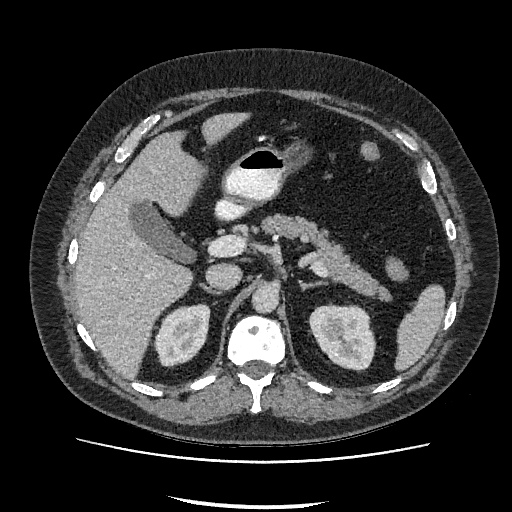 Image size 512x512. CT scan slice.

liver:
  - (x1=77, y1=131, x2=202, y2=379)
  - (x1=204, y1=113, x2=247, y2=143)
kidney:
  - (x1=156, y1=306, x2=209, y2=364)
  - (x1=310, y1=307, x2=373, y2=368)